CT slice, Image width 339 mm, Slice 124 of 696
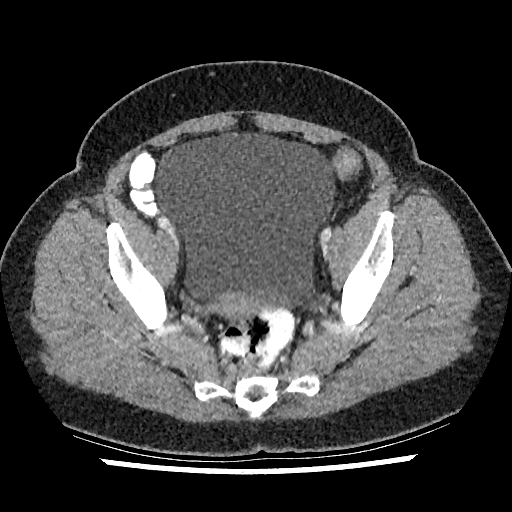

Segmented structures:
• urinary bladder: region(154, 132, 334, 315)